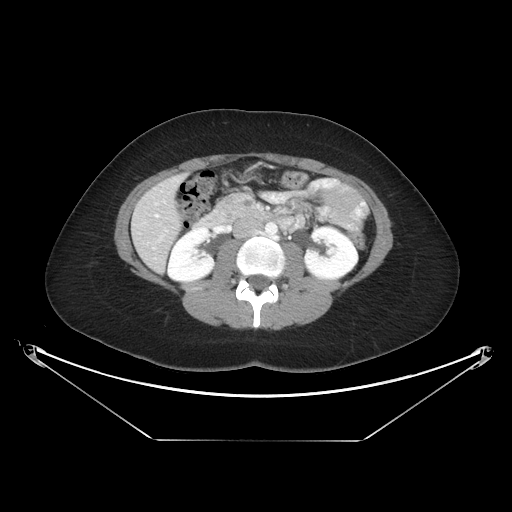 Abdomen | Computed tomography
pancreas:
  - (217, 193, 259, 220)